FLAIR MR.
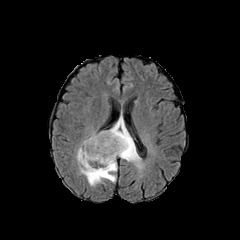
T1-weighted MR image.
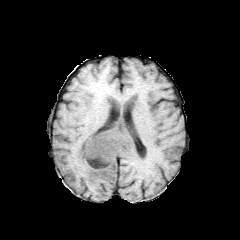
Post-contrast T1-weighted MRI.
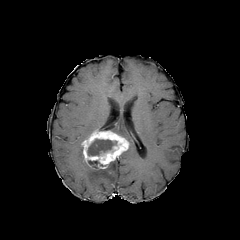
T2-weighted MR image.
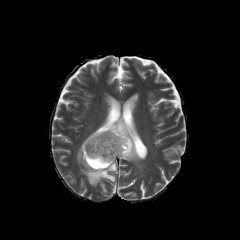
Brain | 240x240 px
Annotated regions:
- enhancing tumor: 82 129 130 168
- non-enhancing tumor core: 88 140 113 155, 88 160 98 168
- edema: 76 145 117 186, 105 112 143 169